Field of view 240 mm wide, 1.00 mm slice spacing; 240x240 px
FLAIR MR.
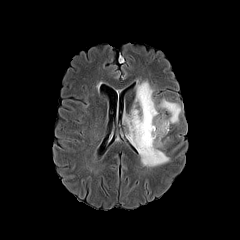
T1-weighted MRI.
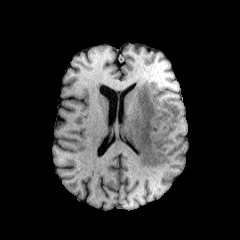
Post-contrast T1-weighted MR image.
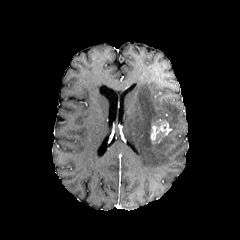
T2-weighted MRI.
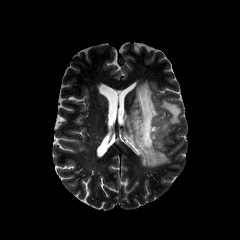
non-enhancing tumor core: 153,134,168,148; 152,106,171,124 | edema: 158,99,180,125; 125,81,169,166 | enhancing tumor: 150,119,171,143